Abdomen. CT. 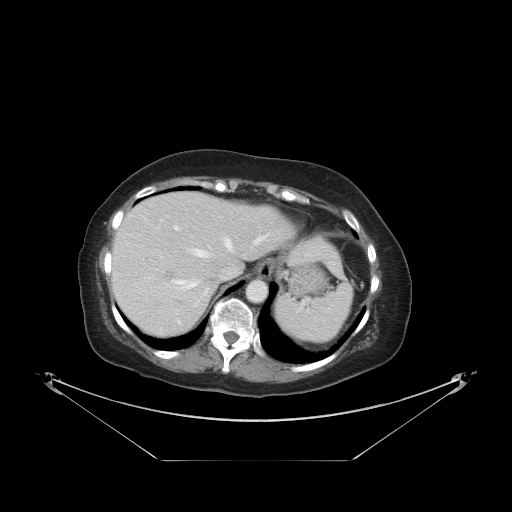
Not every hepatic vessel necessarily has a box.
{"hepatic_vessel": ["x1=219, y1=261, x2=243, y2=279", "x1=223, y1=237, x2=232, y2=250", "x1=255, y1=236, x2=265, y2=243", "x1=173, y1=280, x2=196, y2=288", "x1=194, y1=249, x2=207, y2=256", "x1=174, y1=226, x2=178, y2=229", "x1=213, y1=257, x2=214, y2=259", "x1=178, y1=320, x2=179, y2=322"]}